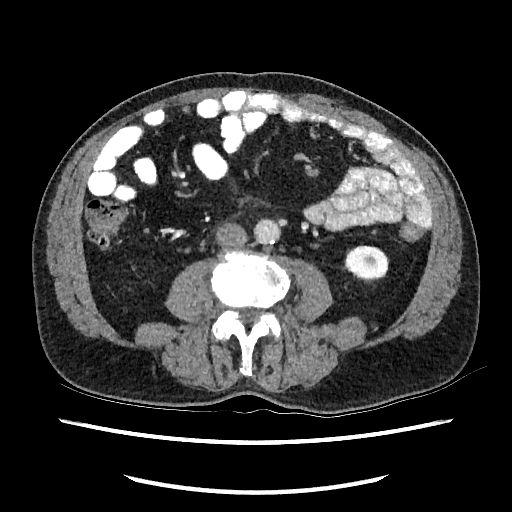 CT scan slice
Annotated regions:
- kidney: bbox(345, 246, 388, 279)